Field of view 240x240 mm.
FLAIR MR.
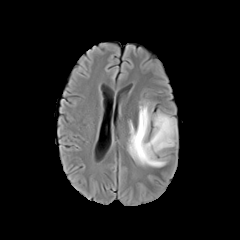
T1-weighted MR.
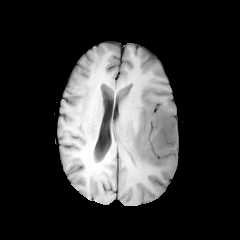
Post-contrast T1-weighted MR.
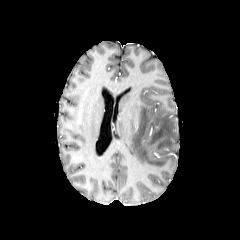
T2-weighted MR.
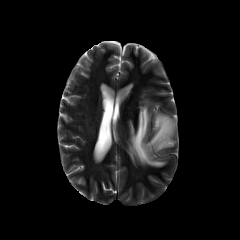
<segmentation>
  <edema>(left=126, top=98, right=178, bottom=167)</edema>
</segmentation>